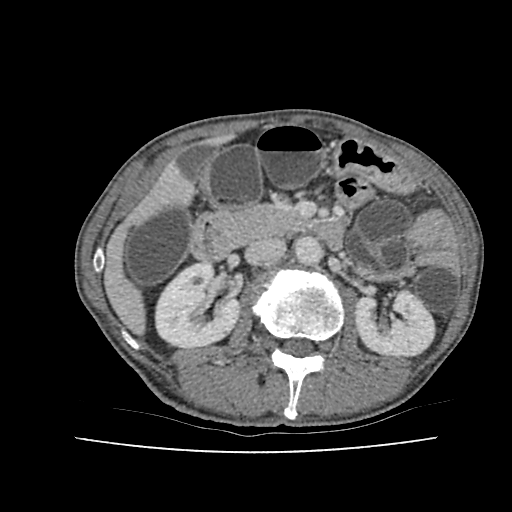 Abdomen. Computed tomography. Image size 512x512.

Liver at rect(105, 236, 142, 324); rect(127, 167, 187, 228).
Kidney at rect(356, 292, 433, 355); rect(156, 264, 238, 347).